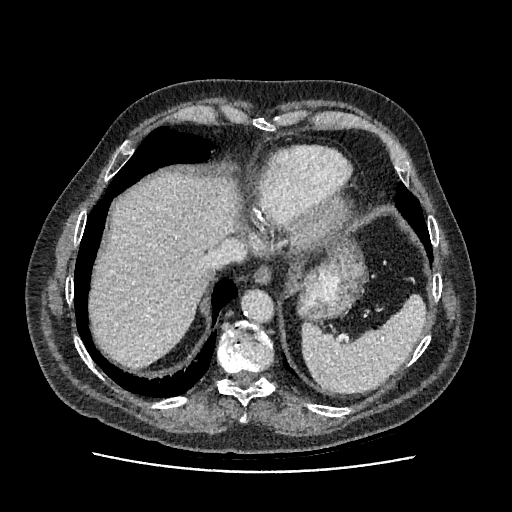

Abdomen, Computed tomography

The liver lies within x1=89, y1=175, x2=240, y2=367.